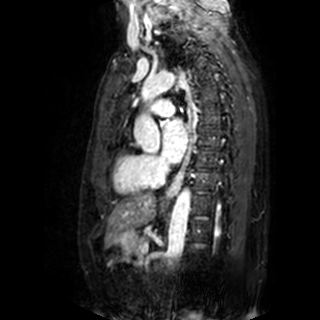
MR

Annotated regions:
* left atrium: x1=163, y1=119, x2=188, y2=163